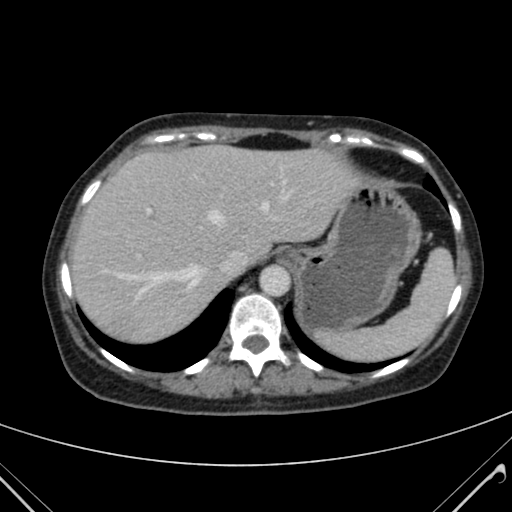
CT image | 512x512 | Liver
{
  "liver": [
    "bbox=[73, 146, 348, 342]"
  ]
}